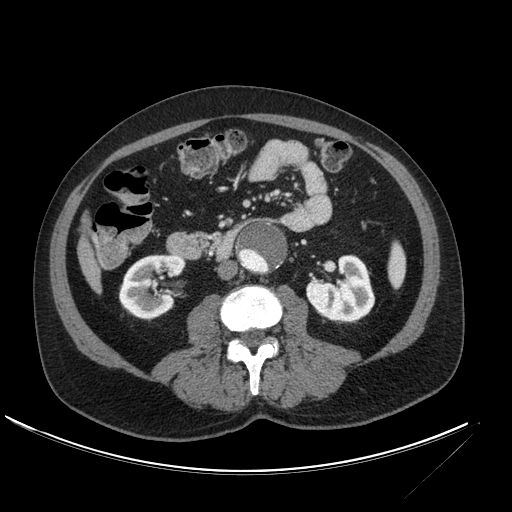
Image size 512x512 | Abdomen | CT image

The focal liver lesion is bounded by 80:211:90:236. The liver is at 78:235:102:293. 2 kidney regions appear at 120:255:184:317, 307:256:373:320.